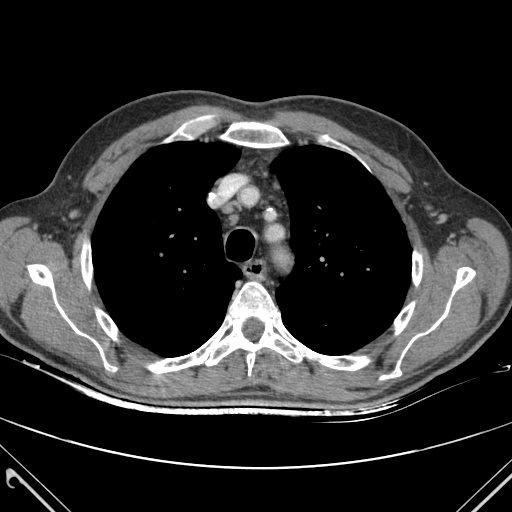 Computed tomography

Bone at left=28, top=264, right=116, bottom=371; left=401, top=267, right=475, bottom=357; left=322, top=135, right=360, bottom=160; left=394, top=302, right=414, bottom=334; left=412, top=251, right=422, bottom=285; left=221, top=122, right=288, bottom=147; left=148, top=282, right=369, bottom=375; left=165, top=116, right=220, bottom=141; left=81, top=244, right=92, bottom=287; left=380, top=360, right=401, bottom=379; left=96, top=309, right=117, bottom=339.
Lung at left=272, top=145, right=411, bottom=355; left=92, top=142, right=241, bottom=357.